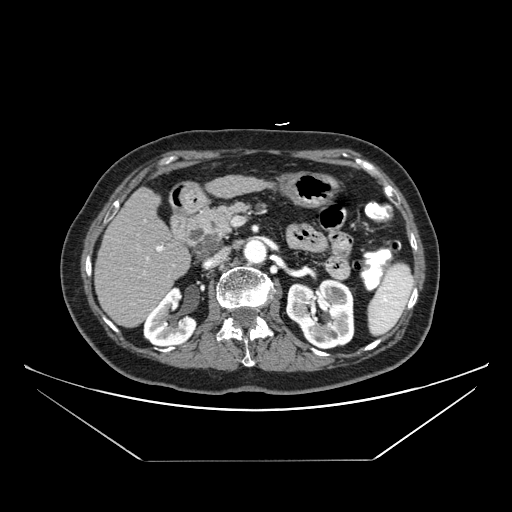
512x512 px; CT scan slice
Pancreatic tumor: {"x1": 191, "y1": 232, "x2": 218, "y2": 261}.
Pancreas: {"x1": 183, "y1": 201, "x2": 269, "y2": 251}.